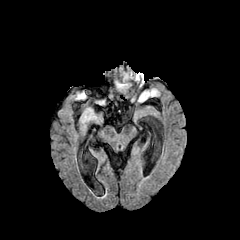
FLAIR MR.
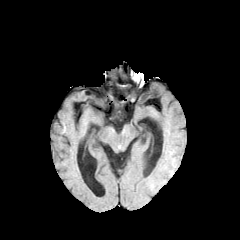
T1-weighted MR of the same slice.
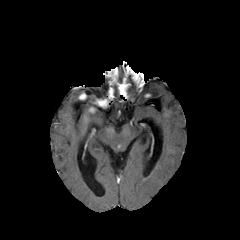
Post-contrast T1-weighted MRI.
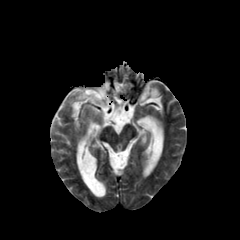
T2-weighted MR.
240x240 px | Brain
<segmentation>
  <enhancing_tumor>117 82 128 94</enhancing_tumor>
  <edema>114 72 124 84, 137 88 159 102</edema>
</segmentation>